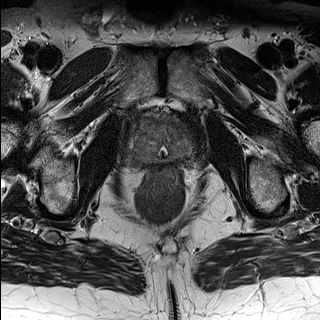
T2-weighted MR.
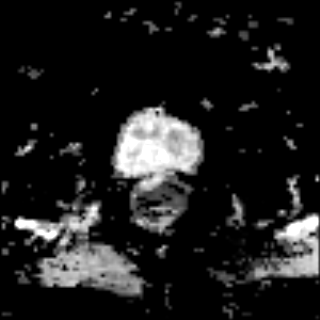
ADC magnetic resonance.
320x320 px, Pelvis
Prostate transition zone — 136, 118, 187, 159.